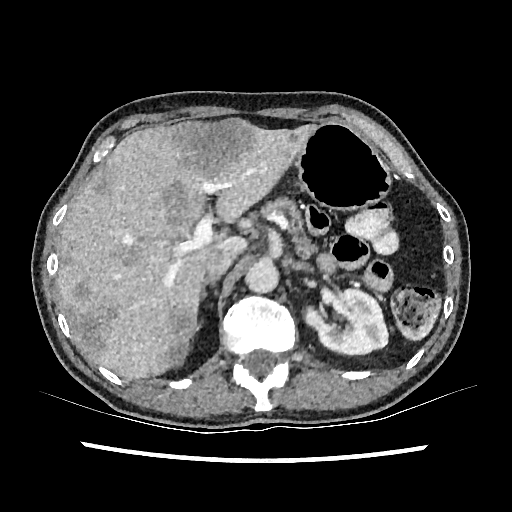 512x512 px; CT

Focal liver lesion: bounding box 161, 183, 188, 222; 72, 280, 91, 300; 60, 256, 72, 265; 122, 246, 139, 266; 288, 128, 299, 141; 95, 176, 107, 192; 169, 119, 256, 178; 276, 149, 284, 157; 167, 309, 195, 363; 68, 307, 115, 348.
Liver: bounding box 58, 126, 313, 377.
Kidney: bounding box 307, 289, 387, 358.